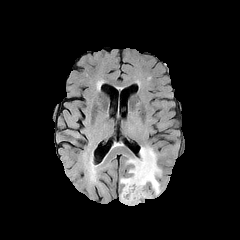
FLAIR magnetic resonance.
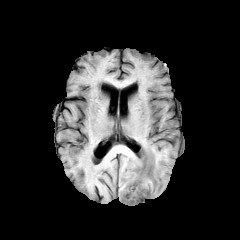
T1-weighted MR.
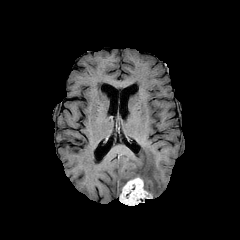
Post-contrast T1-weighted MR.
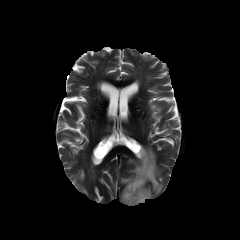
T2-weighted MR of the same slice.
<segmentation>
  <enhancing_tumor>120, 176, 152, 205</enhancing_tumor>
  <edema>120, 146, 161, 195</edema>
</segmentation>